CT scan slice, 512x512 px 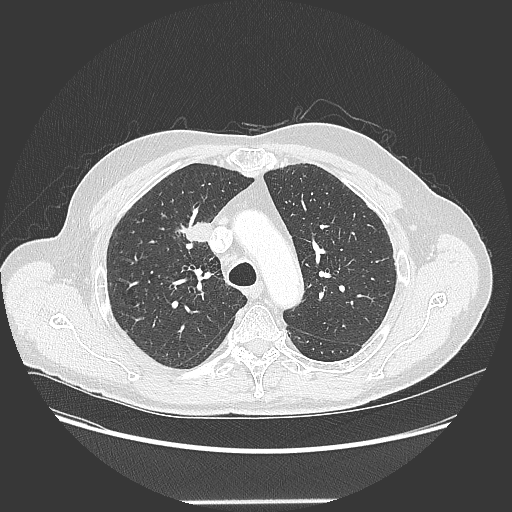

Segmented structures:
• lung tumor: (x1=184, y1=221, x2=210, y2=241)